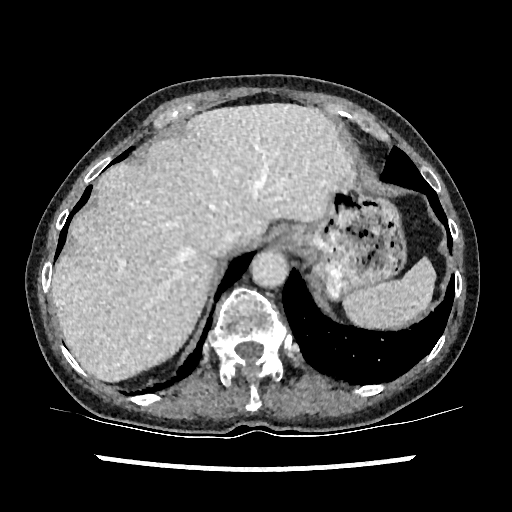
CT slice.

Liver: bounding box (x1=53, y1=105, x2=352, y2=380).